Liver. CT image. 512x512. Slice index 7.
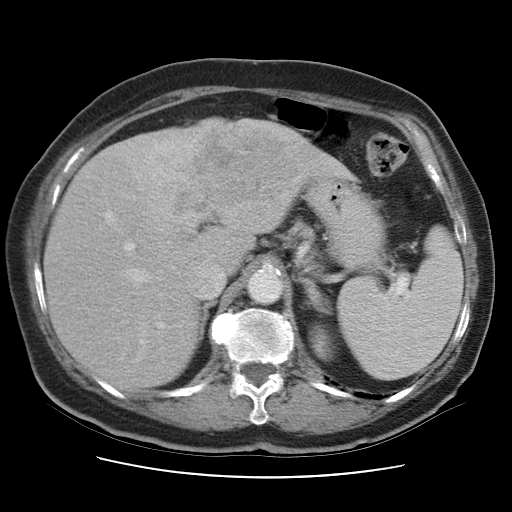
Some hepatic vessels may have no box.
5 hepatic vessel regions are located at 188, 223, 191, 225; 210, 269, 222, 284; 128, 271, 147, 280; 125, 243, 134, 252; 106, 212, 113, 222. The liver tumor appears at 173, 123, 296, 221.